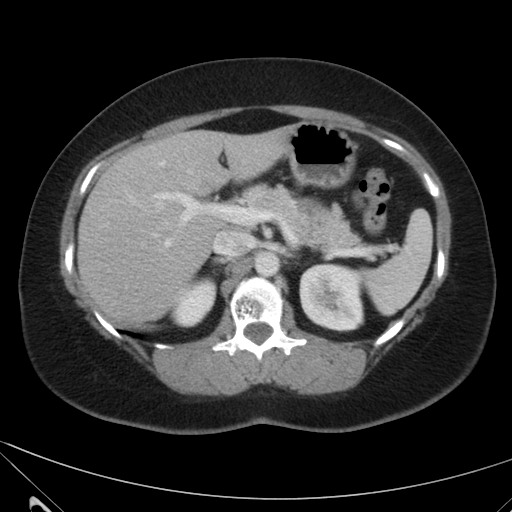
512x512; Liver; CT scan slice

Findings:
* liver: 78, 130, 287, 321
* kidney: 176, 284, 213, 324; 300, 265, 361, 329
* focal liver lesion: 200, 178, 212, 187